Brain
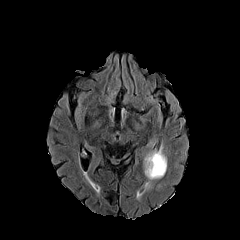
FLAIR MRI.
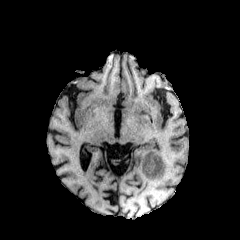
T1-weighted MR.
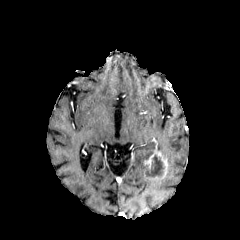
Post-contrast T1-weighted MRI.
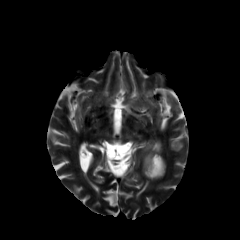
T2-weighted magnetic resonance.
* non-enhancing tumor core: box(146, 155, 163, 177)
* edema: box(152, 147, 166, 160); box(146, 172, 165, 180)
* enhancing tumor: box(142, 151, 154, 176)